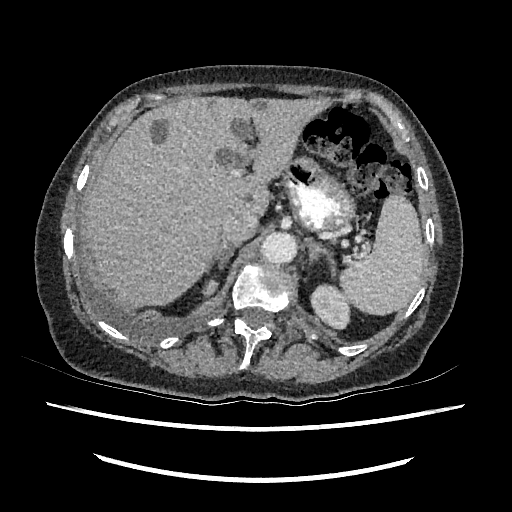

CT

Liver: 88 97 330 306.
Liver lesion: 255 101 263 109, 217 149 248 168, 230 120 249 138, 151 121 165 141, 246 194 251 202.
Kidney: 206 281 215 293, 312 286 353 328.